Field of view 240 mm wide, 1.00 mm slice spacing
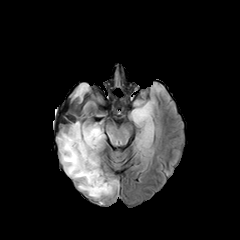
FLAIR MR image.
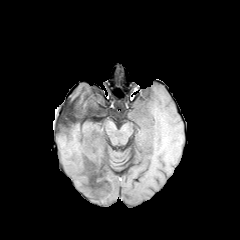
T1-weighted magnetic resonance.
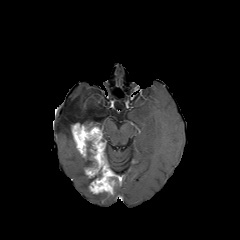
Post-contrast T1-weighted MR.
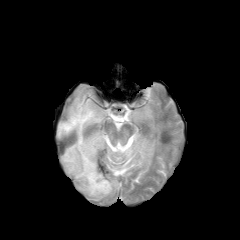
T2-weighted MRI of the same slice.
Enhancing tumor = box(71, 123, 117, 193); box(84, 163, 99, 177).
Edema = box(68, 91, 94, 127); box(130, 102, 151, 123); box(57, 125, 111, 199).
Non-enhancing tumor core = box(107, 164, 121, 187); box(83, 141, 99, 167); box(65, 112, 92, 131); box(88, 165, 104, 189).